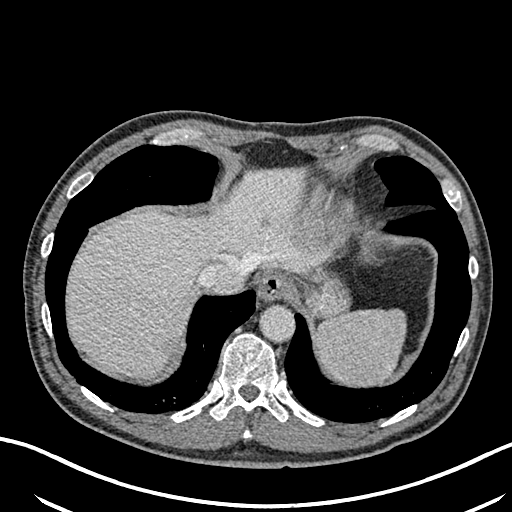

Computed tomography

Liver lesion: bounding box (left=167, top=341, right=174, bottom=355), (left=261, top=218, right=269, bottom=226).
Liver: bounding box (left=65, top=167, right=320, bottom=377).